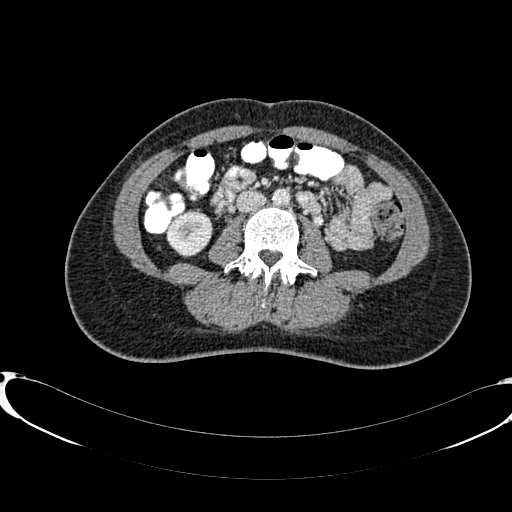 Abdomen | CT slice
The kidney is at box(168, 214, 210, 254).